FLAIR magnetic resonance.
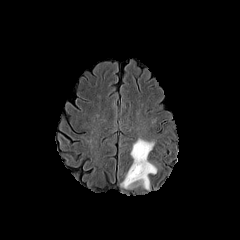
T1-weighted MR.
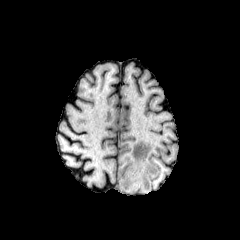
Post-contrast T1-weighted magnetic resonance.
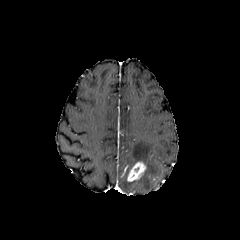
T2-weighted magnetic resonance.
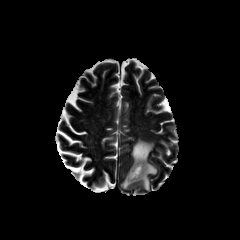
Head
{
  "edema": [
    "(121, 178, 136, 188)",
    "(130, 138, 156, 190)"
  ],
  "enhancing_tumor": [
    "(125, 160, 147, 181)"
  ]
}